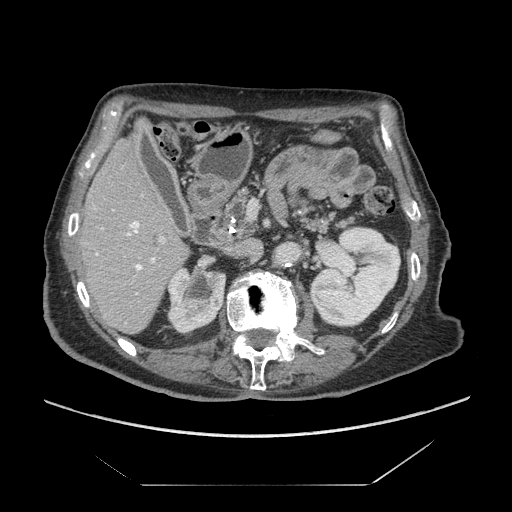
CT slice. Pancreas: bounding box (291,201,361,237), (216,186,263,242).